FLAIR MR.
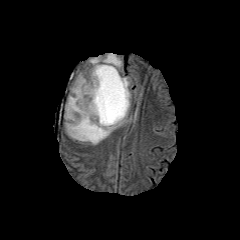
T1-weighted MR.
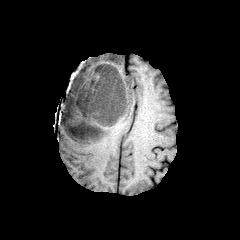
Post-contrast T1-weighted MR image.
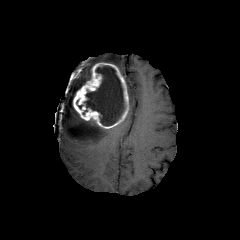
T2-weighted magnetic resonance.
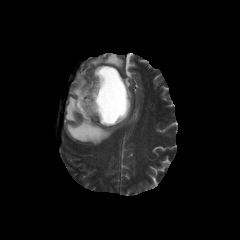
Head
The edema appears at <bbox>64, 53, 139, 145</bbox>. The enhancing tumor appears at <bbox>72, 62, 129, 128</bbox>. The non-enhancing tumor core is at <bbox>86, 66, 125, 125</bbox>.